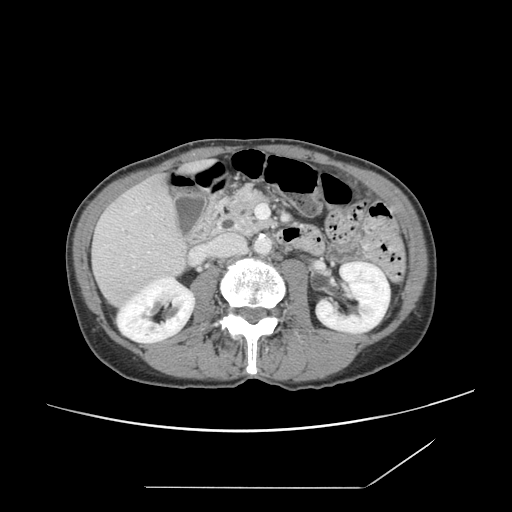

Abdomen, 512x512 px, CT scan slice
<segmentation>
  <pancreas>box(216, 184, 272, 237)</pancreas>
</segmentation>